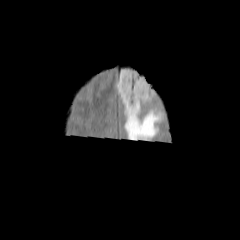
FLAIR MRI.
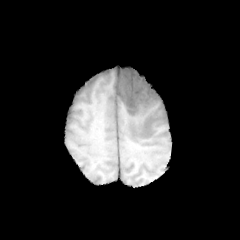
T1-weighted MR image of the same slice.
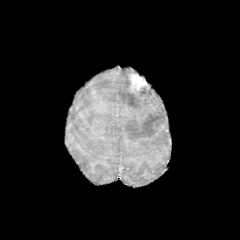
Post-contrast T1-weighted MR.
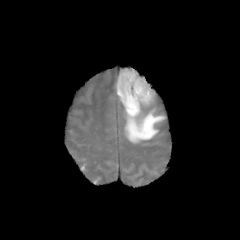
T2-weighted MR.
Brain; Image size 240x240
Edema = (116, 68, 165, 142).
Enhancing tumor = (127, 70, 148, 94).